512x512. Slice 29/51. CT scan slice.
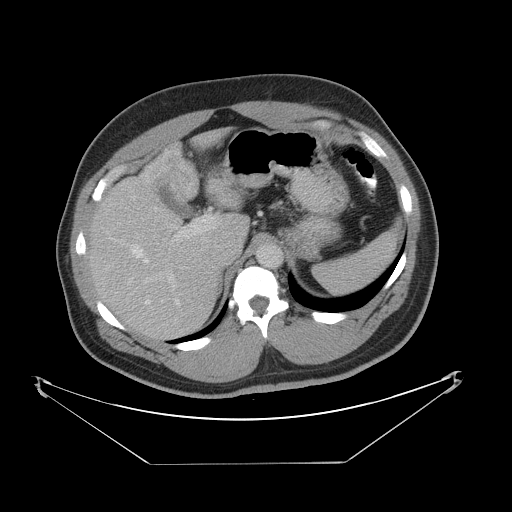 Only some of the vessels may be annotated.
{"liver_tumor": ["rect(164, 149, 191, 186)"], "hepatic_vessel": ["rect(178, 239, 181, 240)", "rect(144, 259, 147, 261)", "rect(168, 273, 174, 287)", "rect(134, 247, 142, 256)", "rect(179, 246, 185, 251)", "rect(204, 215, 208, 218)", "rect(214, 244, 220, 247)", "rect(179, 220, 214, 250)"]}